512x512 px. Computed tomography.
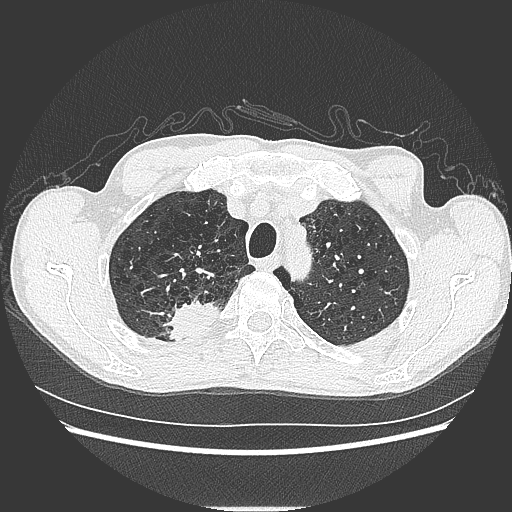 Findings:
* lung tumor: bbox(157, 289, 226, 342)